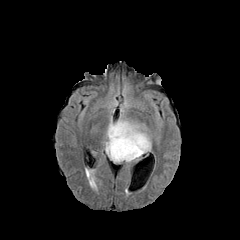
FLAIR magnetic resonance.
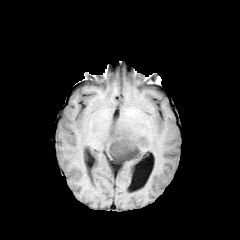
T1-weighted MR.
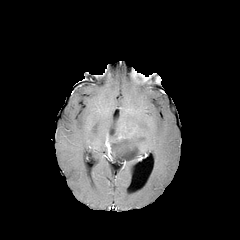
Post-contrast T1-weighted MR image.
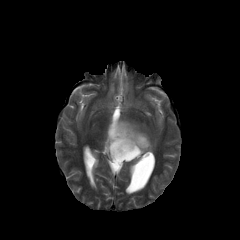
T2-weighted MR image.
2 enhancing tumor regions are bounded by bbox(105, 132, 140, 159); bbox(139, 142, 146, 153). The non-enhancing tumor core appears at bbox(111, 136, 145, 163). The edema lies within bbox(103, 85, 152, 155).